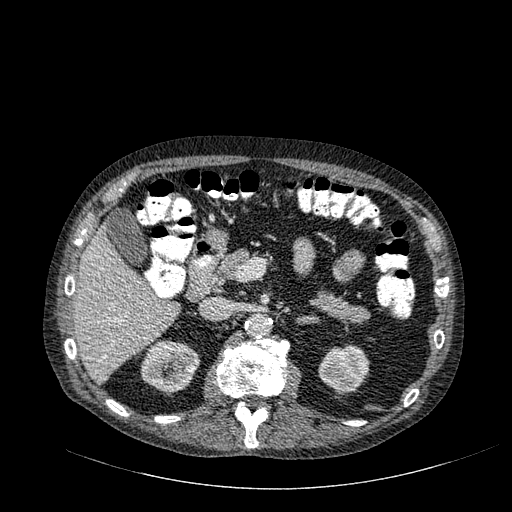
CT scan slice. Liver. Kidney: [140,340,200,395], [318,345,369,393].
Liver: [73,223,179,383].